Slice 431 of 896. CT image.

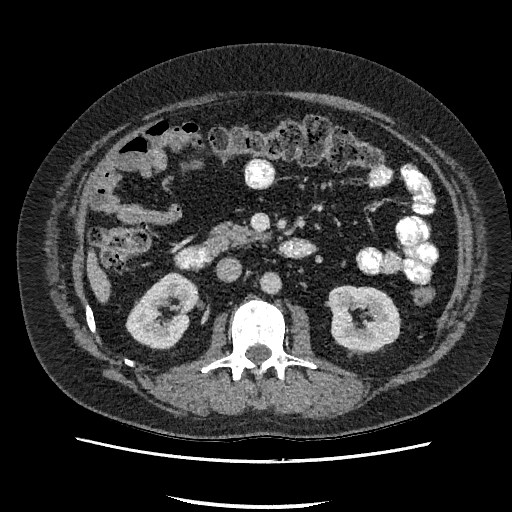 The liver is bounded by {"x1": 86, "y1": 253, "x2": 110, "y2": 301}. 2 kidney regions are located at {"x1": 330, "y1": 286, "x2": 398, "y2": 349}, {"x1": 127, "y1": 274, "x2": 196, "y2": 347}.